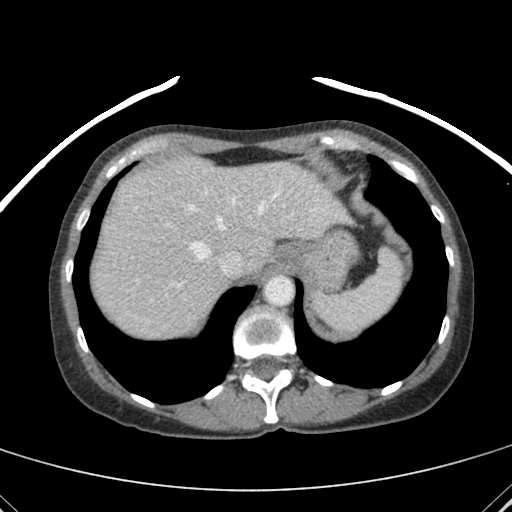
CT scan slice | 512x512 px | Abdomen

liver: box=[93, 155, 347, 338]